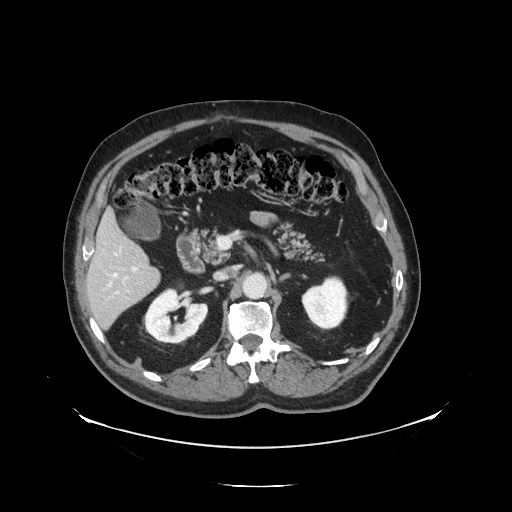
Abdomen | CT slice
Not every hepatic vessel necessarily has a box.
Findings:
• hepatic vessel: left=116, top=291, right=118, bottom=293; left=108, top=283, right=111, bottom=287; left=123, top=277, right=127, bottom=284; left=133, top=268, right=136, bottom=271; left=114, top=249, right=121, bottom=255; left=112, top=273, right=117, bottom=278